CT image, 512x512, Slice index 510
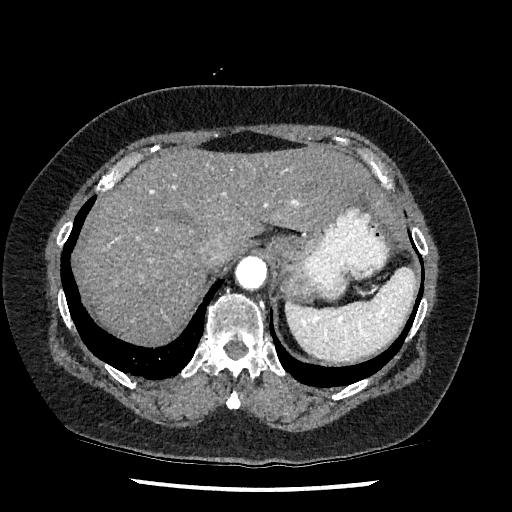
The liver lies within region(77, 148, 407, 342). The hepatic lesion is located at region(355, 198, 368, 208).